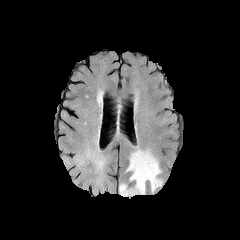
FLAIR MR.
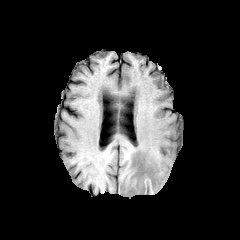
Same slice, T1-weighted MR.
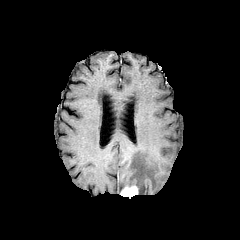
Same slice, post-contrast T1-weighted MR.
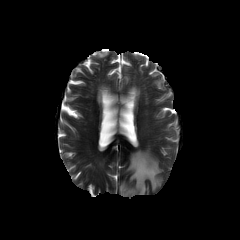
T2-weighted MR image of the same slice.
Head; 240x240
Edema — x1=126, y1=150, x2=161, y2=194.
Enhancing tumor — x1=120, y1=185, x2=138, y2=196.